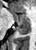
MRI, Hippocampus

<segmentation>
  <posterior_hippocampus>x1=15, y1=23, x2=29, y2=35</posterior_hippocampus>
  <anterior_hippocampus>x1=13, y1=13, x2=29, y2=22</anterior_hippocampus>
</segmentation>